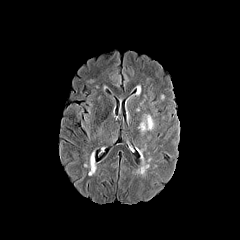
FLAIR MR image.
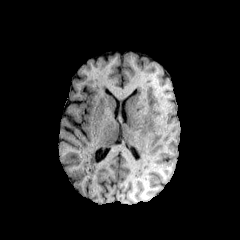
T1-weighted MRI.
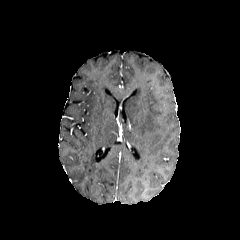
Post-contrast T1-weighted MR image.
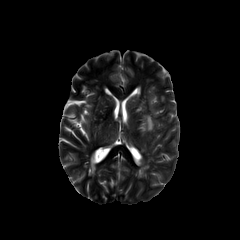
T2-weighted MRI.
240x240.
{"edema": ["138, 116, 154, 132"]}